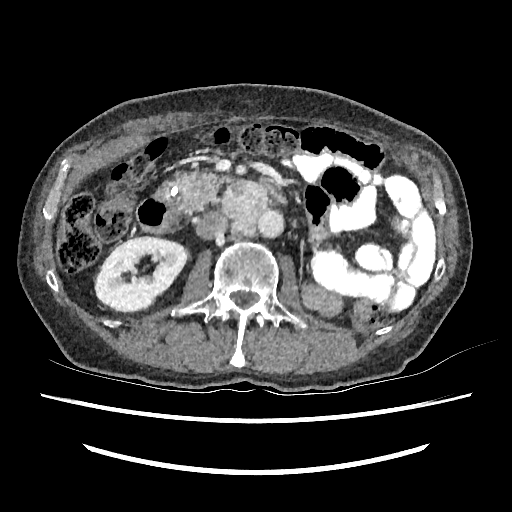

512x512. CT scan slice.

The kidney is located at 95 237 186 311.